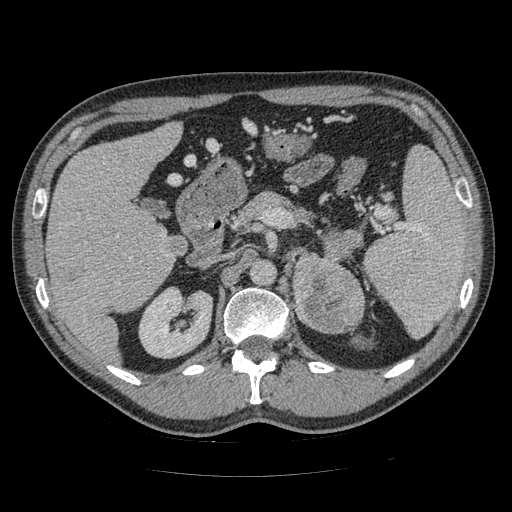

CT scan slice

Pancreas: {"x1": 241, "y1": 192, "x2": 359, "y2": 274}.
Pancreatic tumor: {"x1": 294, "y1": 256, "x2": 364, "y2": 331}.